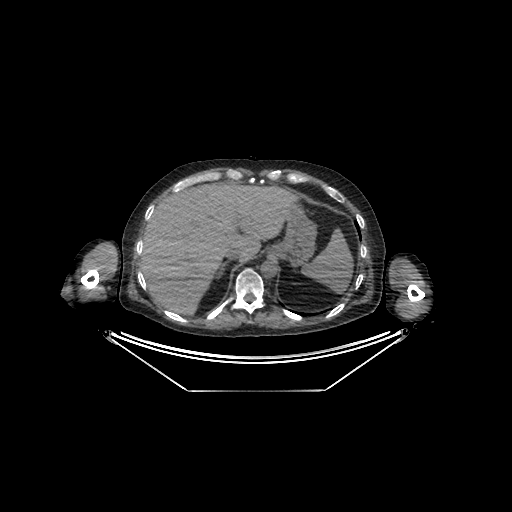

Computed tomography | 512x512 px

Liver: 136,179,295,314.